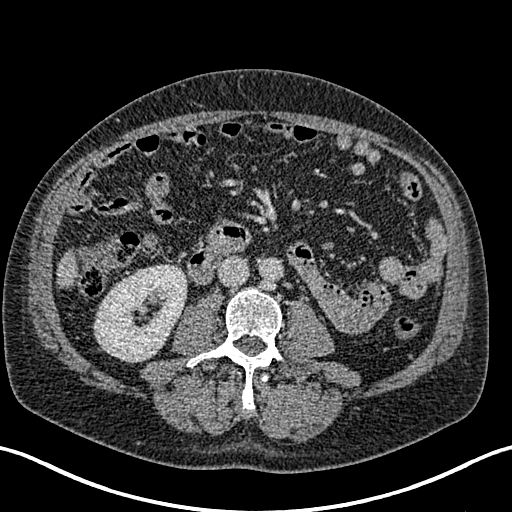

512x512; CT slice; Abdomen

Liver: 57,250,77,286.
Kidney: 94,265,186,361.